FLAIR magnetic resonance.
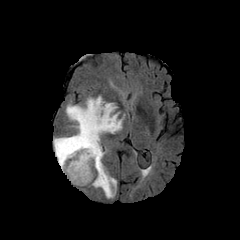
T1-weighted MRI.
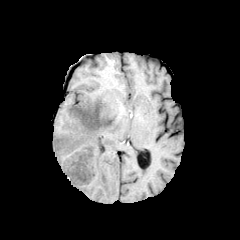
Post-contrast T1-weighted MRI.
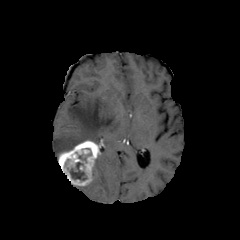
T2-weighted MR.
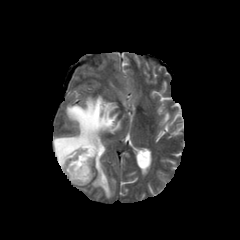
Non-enhancing tumor core = 70,169,86,179.
Enhancing tumor = 58,140,100,186.
Edema = 92,147,116,198; 53,96,122,157.